FLAIR MR image.
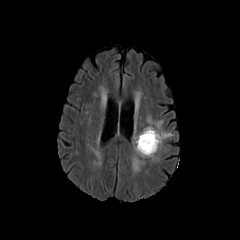
T1-weighted MRI.
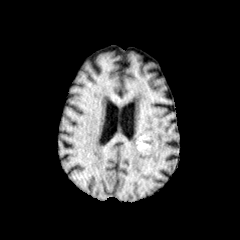
Post-contrast T1-weighted MR.
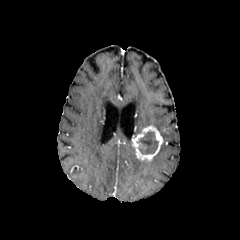
T2-weighted MR.
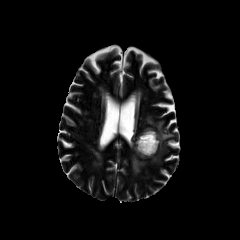
Head
Findings:
- enhancing tumor: x1=132 y1=124 x2=163 y2=162
- edema: x1=146 y1=115 x2=174 y2=140, x1=131 y1=149 x2=145 y2=173
- non-enhancing tumor core: x1=135 y1=131 x2=158 y2=155